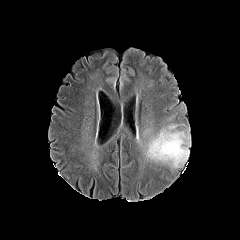
FLAIR MRI.
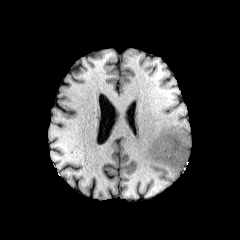
Same slice, T1-weighted magnetic resonance.
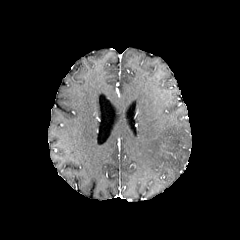
Post-contrast T1-weighted MR.
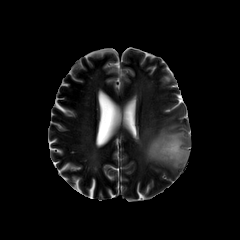
T2-weighted MRI of the same slice.
Brain; 240x240 px
Annotated regions:
- edema: rect(146, 130, 190, 167)